512x512; Computed tomography
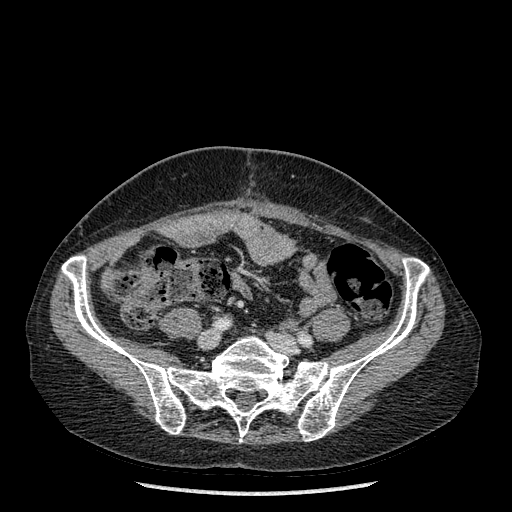 Bone = x1=61 y1=255 x2=429 y2=442.